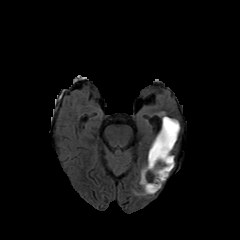
FLAIR MR image.
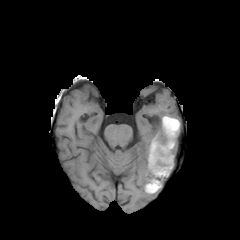
Same slice, T1-weighted MRI.
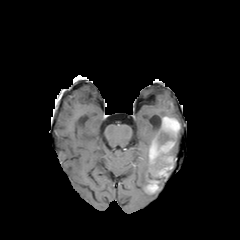
Post-contrast T1-weighted magnetic resonance.
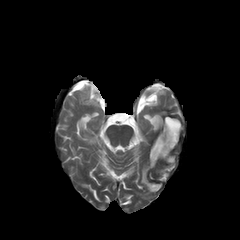
T2-weighted MRI.
Non-enhancing tumor core = <box>145,120,179,191</box>.
Enhancing tumor = <box>148,182,157,191</box>, <box>163,117,179,135</box>, <box>150,145,156,159</box>.
Edema = <box>139,152,155,194</box>.